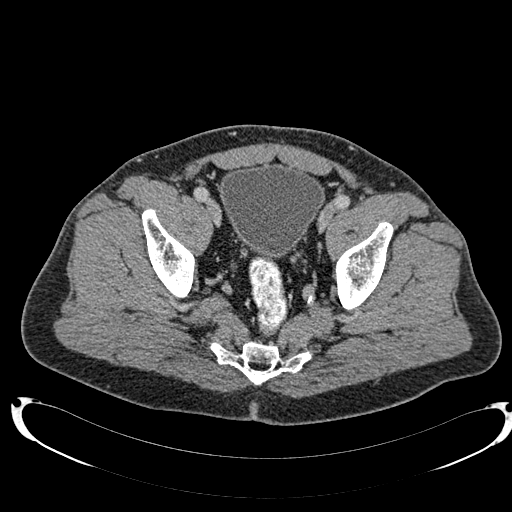

Pelvis. CT scan slice.
Urinary bladder = (220, 162, 324, 260).